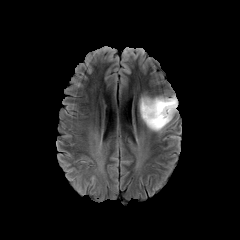
FLAIR MRI.
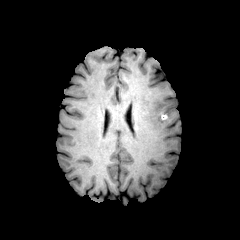
Same slice, T1-weighted MRI.
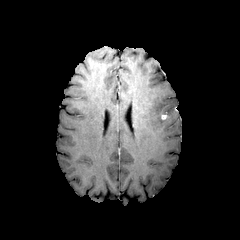
Same slice, post-contrast T1-weighted MRI.
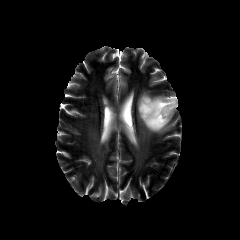
Same slice, T2-weighted MR image.
Image size 240x240
3 non-enhancing tumor core regions appear at (153, 110, 168, 120), (140, 98, 151, 113), (151, 102, 168, 109). The edema is bounded by (138, 93, 177, 133).